Slice 120/155 | Image size 240x240 | Field of view 240 mm wide, 1.00 mm slice spacing | Brain
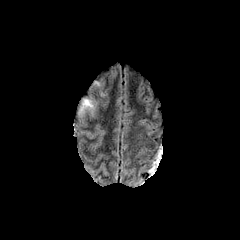
FLAIR MR.
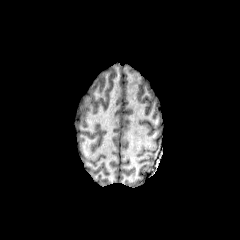
T1-weighted magnetic resonance.
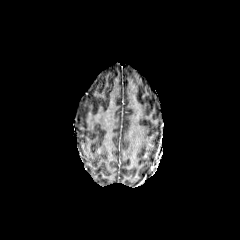
Same slice, post-contrast T1-weighted MR image.
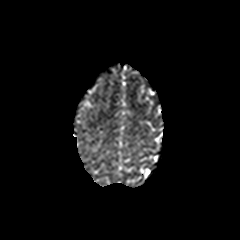
T2-weighted magnetic resonance.
Edema = x1=84 y1=100 x2=92 y2=108.